Slice 369 of 560. 512x512. CT slice. 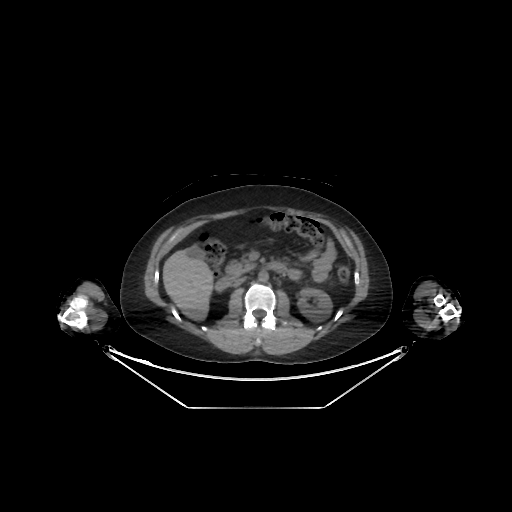 <segmentation>
  <kidney>x1=297, y1=287, x2=332, y2=322</kidney>
  <liver>x1=163, y1=245, x2=214, y2=319</liver>
</segmentation>